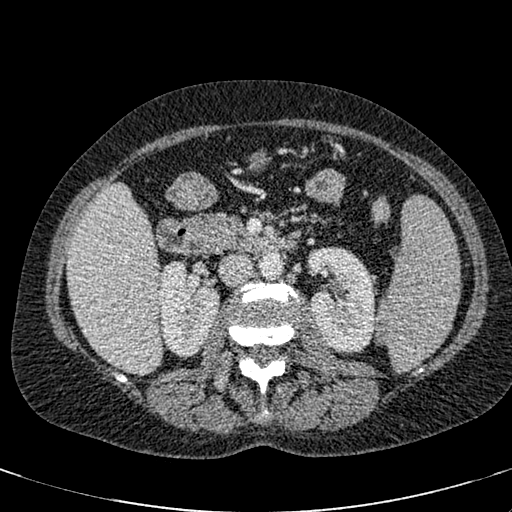
CT scan slice. Abdomen. Kidney at [159,262,218,356], [308,248,374,351].
Liver at [66,184,160,373].